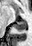
MR image | 32x46 px
Segmented structures:
* posterior hippocampus: region(14, 22, 26, 31)